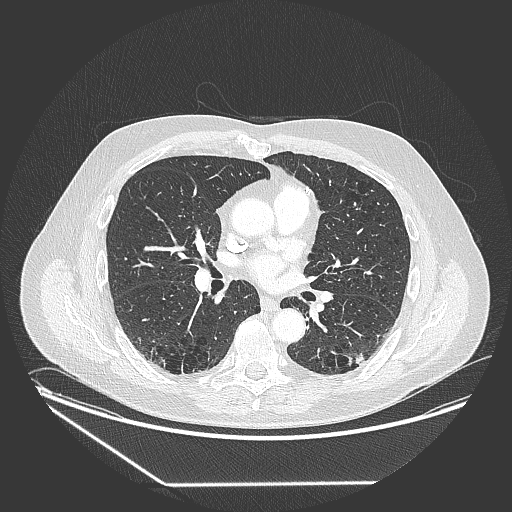

CT image | 512x512 px
The lung tumor is bounded by left=356, top=353, right=365, bottom=365.